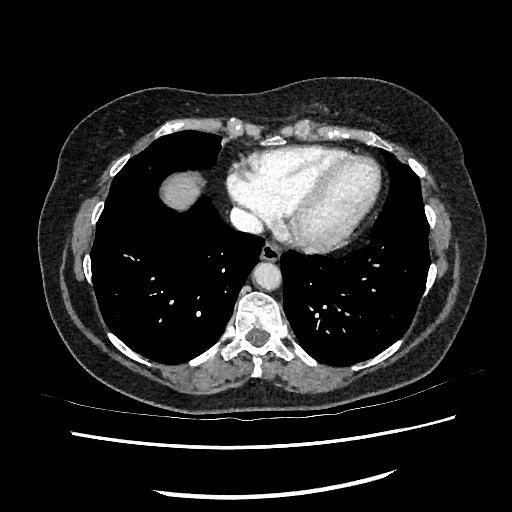

CT, 512x512
Liver at box=[163, 175, 198, 206].